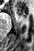
MR | Medial temporal lobe

Anterior hippocampus: <bbox>14, 8, 26, 17</bbox>.